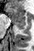

Magnetic resonance; 34x51 px
* posterior hippocampus: box(16, 25, 25, 30)
* anterior hippocampus: box(8, 6, 26, 24)